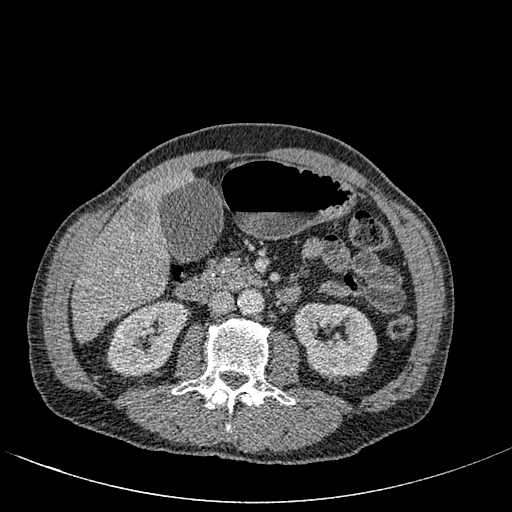
Liver; CT; Image size 512x512

liver_lesion:
  - [118, 198, 152, 232]
kidney:
  - [108, 301, 187, 375]
  - [294, 299, 376, 376]
liver:
  - [72, 169, 194, 342]